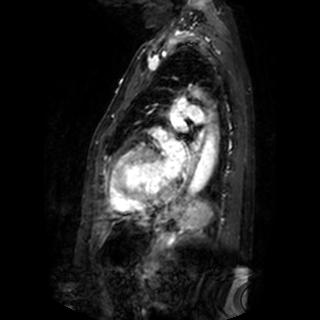

Cardiac; MR image

Segmented structures:
• left atrium: [x1=171, y1=112, x2=183, y2=127], [x1=162, y1=140, x2=185, y2=178]